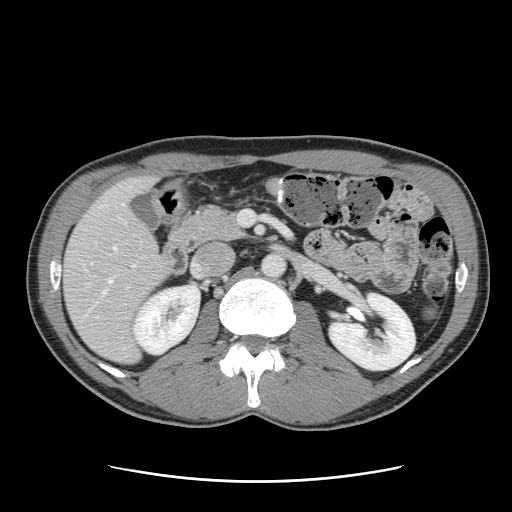 CT scan slice. Image size 512x512. Abdomen.

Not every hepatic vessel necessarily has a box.
<segmentation>
  <hepatic_vessel>left=86, top=283, right=89, bottom=285; left=123, top=221, right=125, bottom=223; left=102, top=290, right=105, bottom=294; left=108, top=278, right=111, bottom=282; left=132, top=265, right=134, bottom=266; left=113, top=247, right=115, bottom=249</hepatic_vessel>
</segmentation>